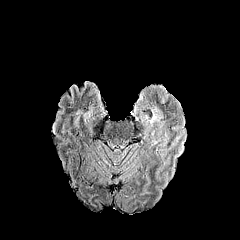
FLAIR MRI.
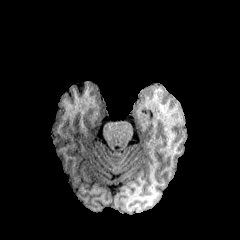
T1-weighted magnetic resonance of the same slice.
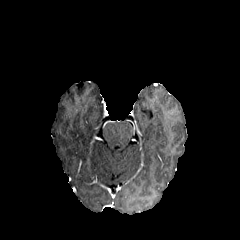
Same slice, post-contrast T1-weighted MRI.
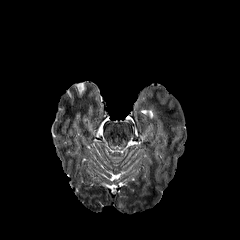
T2-weighted MRI.
Brain
The edema lies within 151 110 162 122.